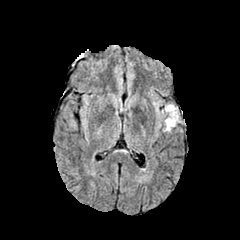
FLAIR MR.
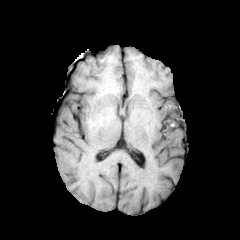
Same slice, T1-weighted MRI.
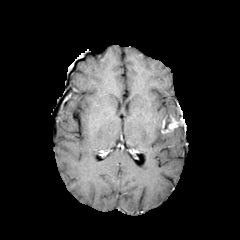
Post-contrast T1-weighted magnetic resonance.
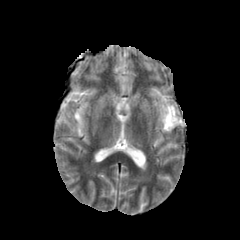
Same slice, T2-weighted MRI.
Head, 240x240
{"enhancing_tumor": ["bbox=[166, 114, 183, 131]"], "non-enhancing_tumor_core": ["bbox=[162, 109, 179, 131]"], "edema": ["bbox=[153, 101, 163, 110]", "bbox=[157, 104, 179, 126]"]}